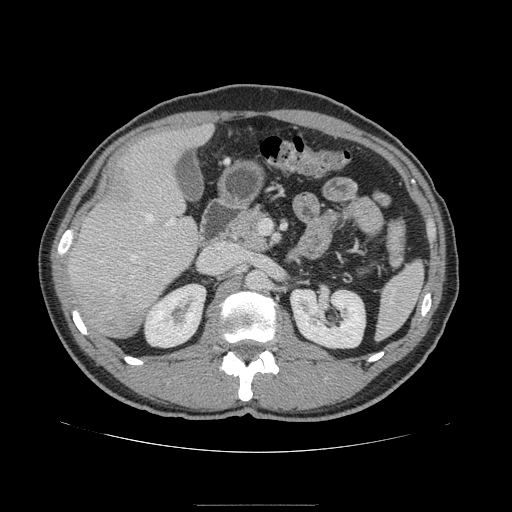 Abdomen; CT slice
Pancreas at bbox(224, 208, 268, 252).